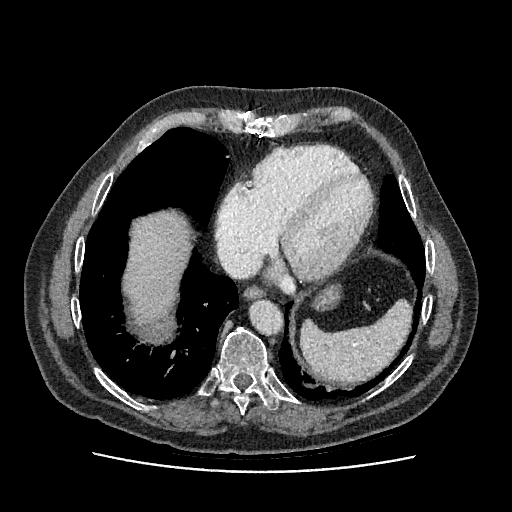

CT image.

The liver appears at bbox=[125, 213, 190, 323].